Slice 41 of 155; Field of view 240 mm wide, 1.00 mm slice spacing
FLAIR MR image.
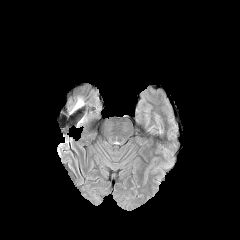
T1-weighted MR image.
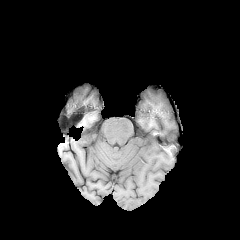
Post-contrast T1-weighted MRI.
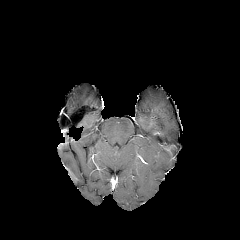
T2-weighted magnetic resonance.
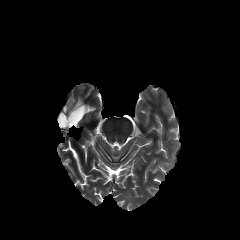
The edema is located at box(69, 98, 84, 114).